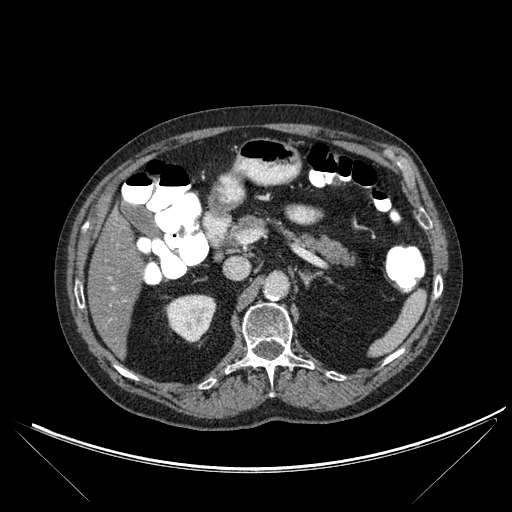
Abdomen. CT image. 512x512 px.

Bone: <box>115,366,137,379</box>, <box>434,276,442,297</box>, <box>199,381,210,388</box>, <box>384,349,403,363</box>, <box>75,288,83,307</box>, <box>326,371,344,380</box>, <box>226,303,313,382</box>.
Liver: <box>88,208,145,360</box>.
Kidney: <box>167,295,215,341</box>.